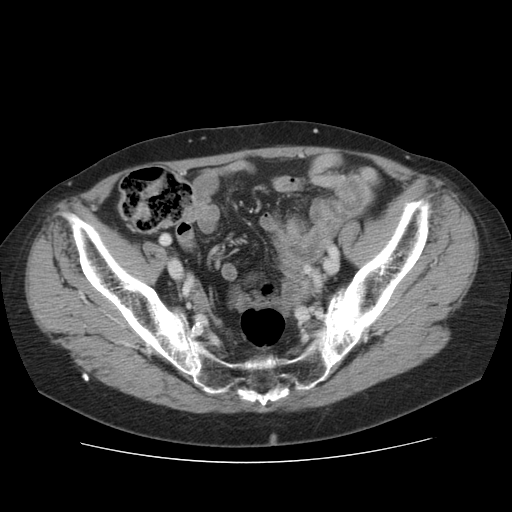
512x512; CT scan slice
The bone appears at [60, 195, 432, 410].